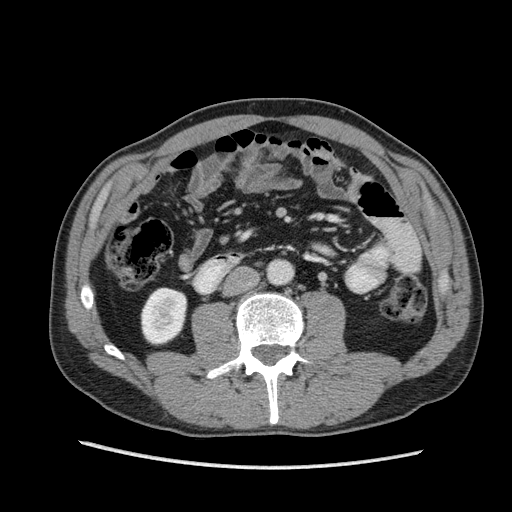 CT scan slice, Abdomen, Image size 512x512

<segmentation>
  <kidney>(142,288,185,342)</kidney>
</segmentation>